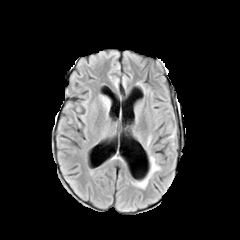
FLAIR MR.
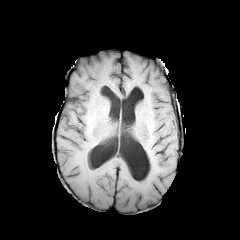
Same slice, T1-weighted MRI.
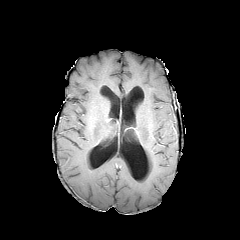
Post-contrast T1-weighted MR image of the same slice.
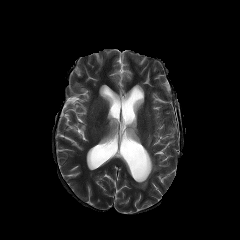
T2-weighted MR image of the same slice.
• edema: 136 156 159 188